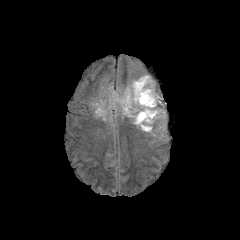
FLAIR MR.
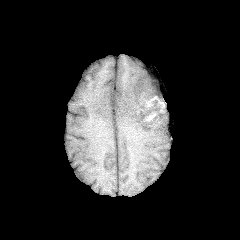
T1-weighted magnetic resonance of the same slice.
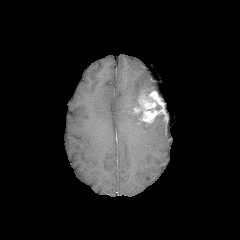
Post-contrast T1-weighted MRI of the same slice.
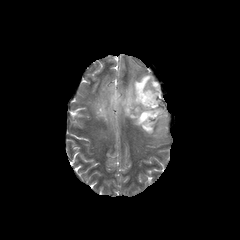
T2-weighted magnetic resonance.
240x240 px | Head
The edema is bounded by box=[92, 74, 166, 138]. 4 non-enhancing tumor core regions appear at box=[110, 90, 120, 111]; box=[135, 116, 149, 127]; box=[137, 77, 156, 95]; box=[127, 101, 139, 113]. The enhancing tumor appears at box=[134, 89, 165, 123].